Slice index 95 | 240x240
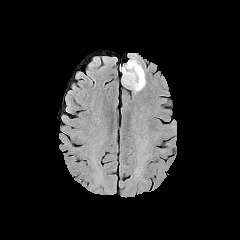
FLAIR MRI.
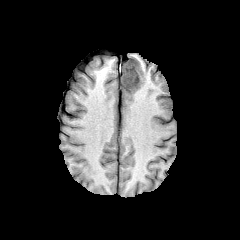
T1-weighted MR.
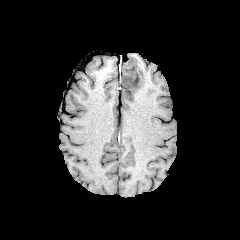
Post-contrast T1-weighted MRI of the same slice.
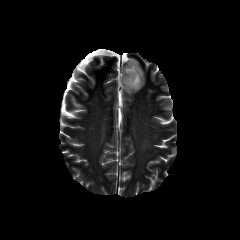
T2-weighted MR image.
edema: (130,67,145,93) | non-enhancing tumor core: (121,60,141,89)